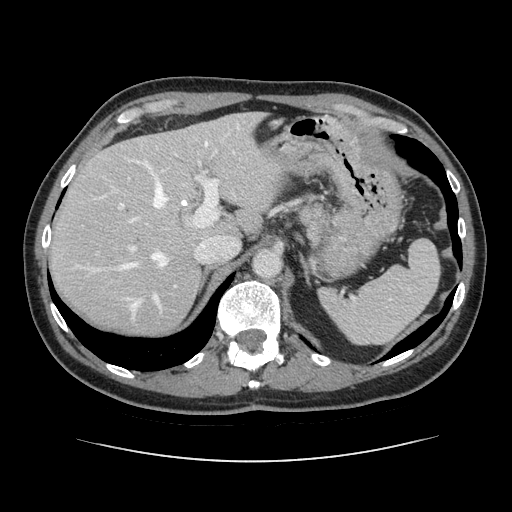 CT

The pancreas is at [298,203,325,239].